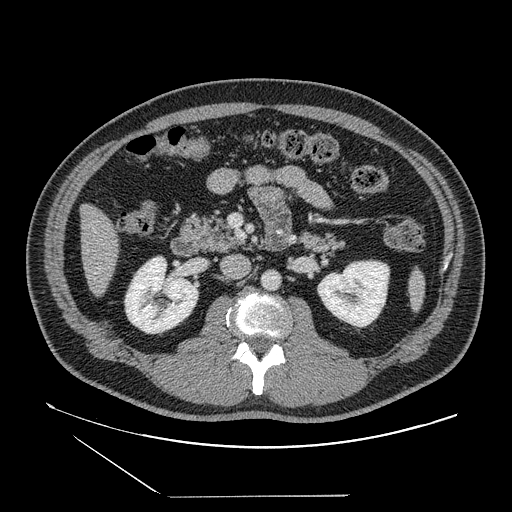
Image size 512x512; CT image; Abdomen
Segmented structures:
- pancreas: bbox(179, 213, 235, 254); bbox(297, 227, 346, 253)